Slice index 5; MRI slice; Hippocampus 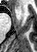 Anterior hippocampus — x1=15 y1=5 x2=19 y2=10.